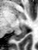

Hippocampus; MRI

posterior_hippocampus:
  - [13,25,26,40]